240x240 px | Head
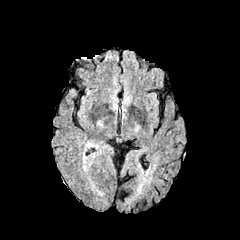
FLAIR magnetic resonance.
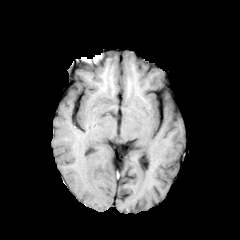
T1-weighted magnetic resonance of the same slice.
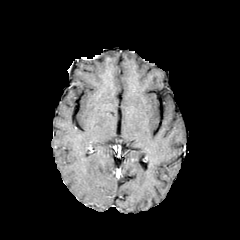
Post-contrast T1-weighted MR image.
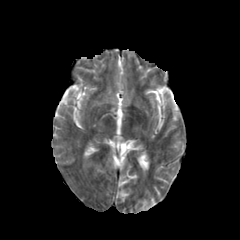
T2-weighted MR.
edema:
  - (x1=83, y1=152, x2=89, y2=170)